Field of view 240 mm wide, 1.00 mm slice spacing; Brain
FLAIR magnetic resonance.
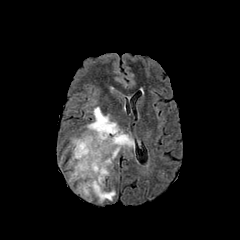
T1-weighted MR.
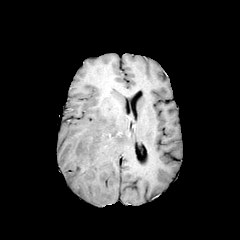
Post-contrast T1-weighted MR image.
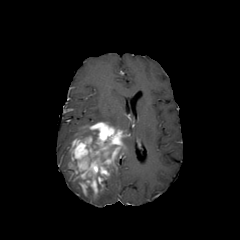
T2-weighted MRI.
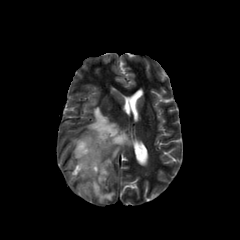
edema:
  - 76,185,91,198
  - 86,106,119,128
  - 124,133,134,151
  - 95,187,115,203
enhancing_tumor:
  - 69,122,126,195
non-enhancing_tumor_core:
  - 70,168,80,179
  - 83,130,98,145